Slice 393 of 560, 512x512 px, CT slice, Field of view 700x700 mm

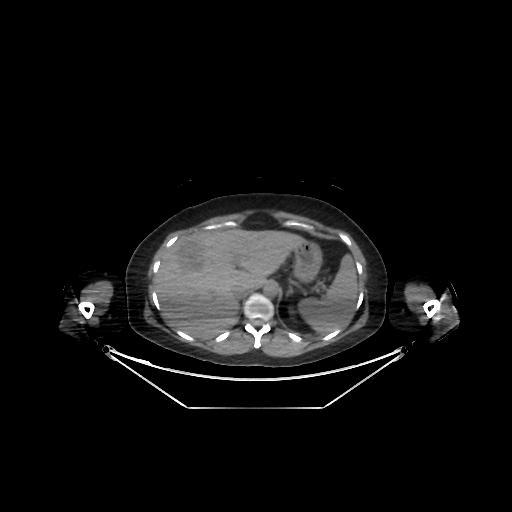

The liver lies within [x1=152, y1=226, x2=302, y2=339].